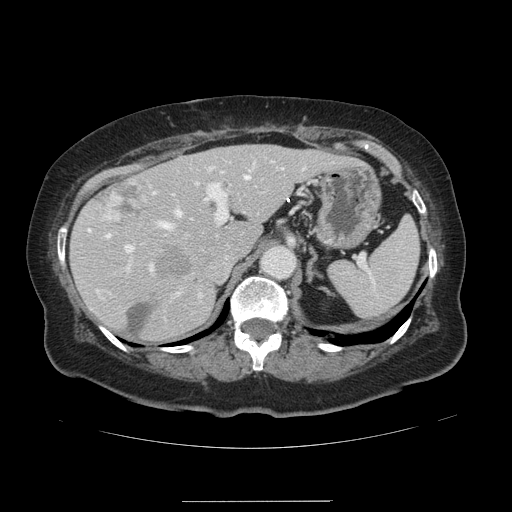 Abdomen; CT slice; 512x512 px

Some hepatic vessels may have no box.
Hepatic vessel: bounding box bbox=[208, 166, 212, 169]; bbox=[303, 167, 304, 168]; bbox=[88, 228, 90, 231]; bbox=[104, 233, 109, 236]; bbox=[253, 161, 254, 165]; bbox=[205, 182, 227, 222]; bbox=[158, 221, 172, 227]; bbox=[149, 265, 153, 271]; bbox=[244, 166, 252, 178]; bbox=[125, 244, 132, 252]; bbox=[126, 264, 129, 270]; bbox=[195, 182, 197, 184]; bbox=[175, 209, 181, 215].
Liver tumor: bounding box bbox=[96, 179, 155, 233]; bbox=[128, 303, 151, 332]; bbox=[162, 246, 191, 275].